FLAIR MR.
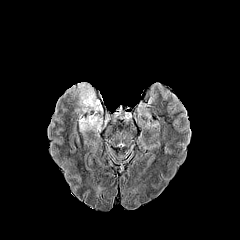
T1-weighted MRI.
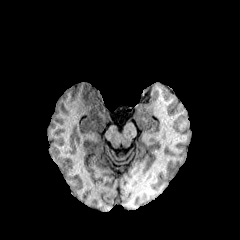
Post-contrast T1-weighted magnetic resonance.
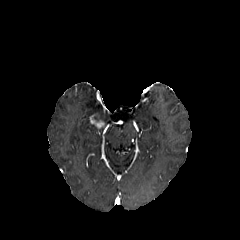
T2-weighted MR.
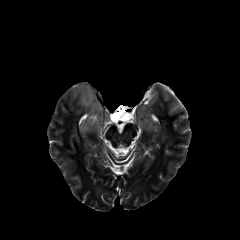
Head
Edema: bounding box x1=75 y1=82 x2=103 y2=141.
Enhancing tumor: bounding box x1=90 y1=117 x2=105 y2=128.